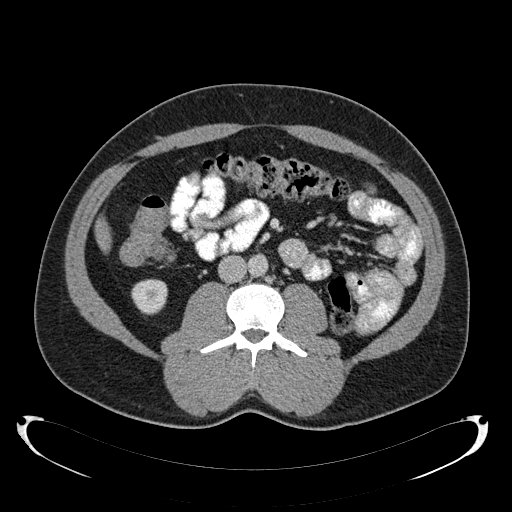 CT image

<segmentation>
  <kidney>(x1=132, y1=280, x2=166, y2=313)</kidney>
  <liver>(x1=97, y1=220, x2=108, y2=249)</liver>
</segmentation>